FLAIR magnetic resonance.
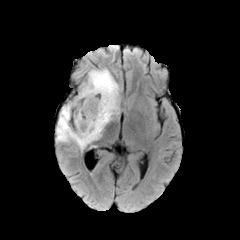
T1-weighted MR.
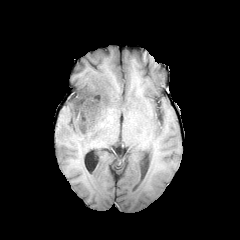
Post-contrast T1-weighted magnetic resonance.
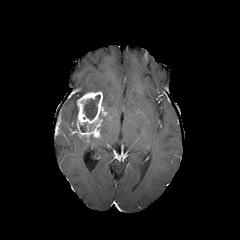
T2-weighted magnetic resonance.
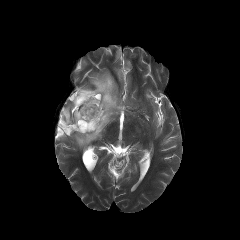
Head
2 enhancing tumor regions are bounded by 56:115:61:135, 70:91:107:140. 3 edema regions are bounded by 80:69:119:130, 56:130:98:150, 60:104:71:124. 3 non-enhancing tumor core regions appear at 84:95:100:119, 102:91:109:121, 61:89:101:132.